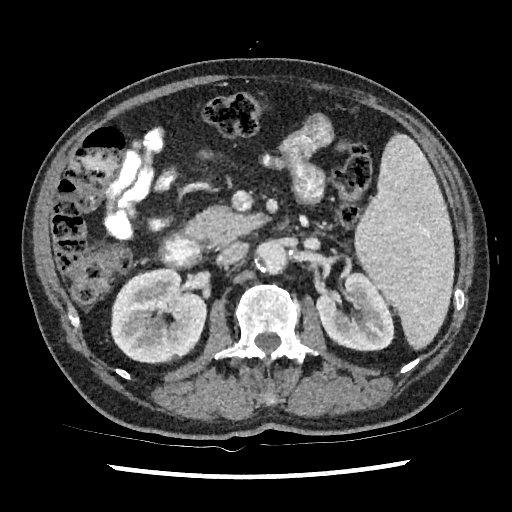
Abdomen; 512x512; CT scan slice
Annotated regions:
- kidney: (316, 261, 393, 349), (111, 269, 206, 362)